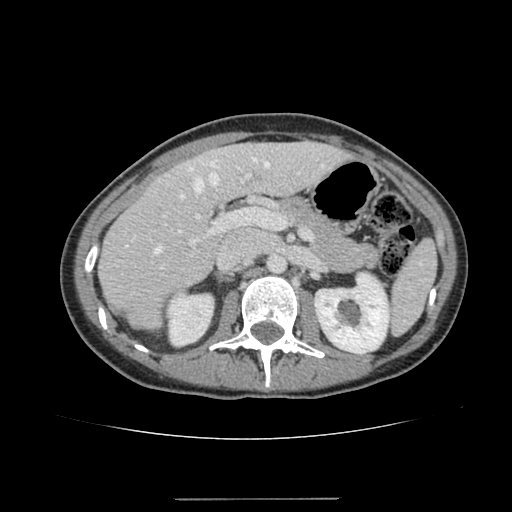 512x512. CT.

Segmented structures:
• liver: 97 141 347 329
• kidney: 168 294 213 345, 315 273 388 353